CT scan slice. 512x512.
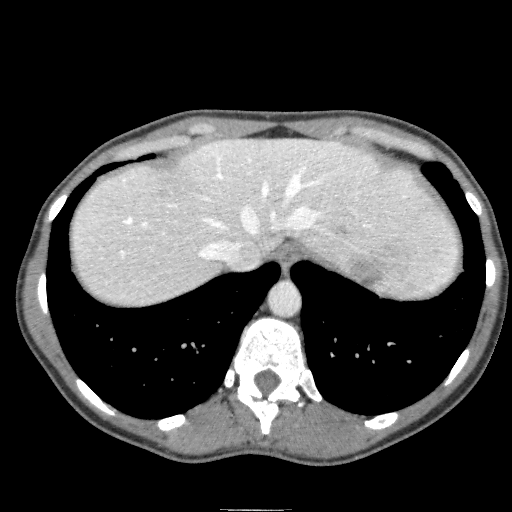
<segmentation>
  <liver>(72,137,458,307)</liver>
  <hepatic_lesion>(334,227,346,234)</hepatic_lesion>
</segmentation>